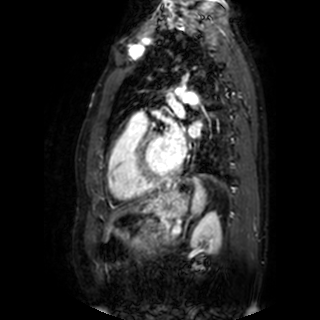
Heart. MRI.

Segmented structures:
• left atrium: <box>165,124,186,163</box>, <box>188,125,200,137</box>